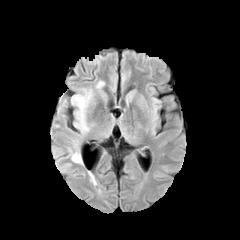
FLAIR MR image.
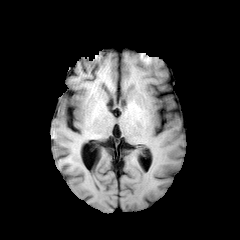
T1-weighted magnetic resonance.
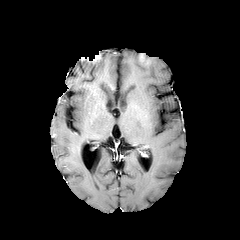
Same slice, post-contrast T1-weighted MR image.
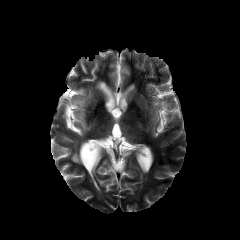
T2-weighted MR image.
Image size 240x240.
Edema: (95, 82, 103, 90), (59, 88, 93, 135), (68, 146, 82, 163).